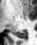

Magnetic resonance. Image size 37x45.

The posterior hippocampus appears at [16,31,25,38].